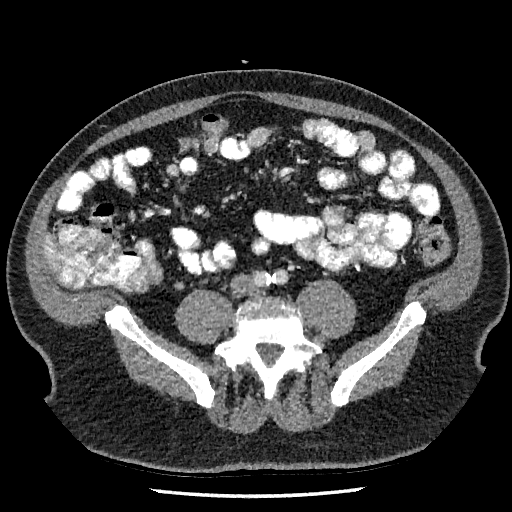
Abdomen. CT.

Liver = [44,235,57,267].